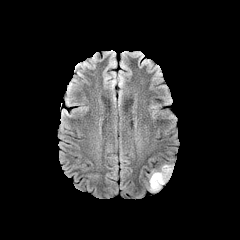
FLAIR MRI.
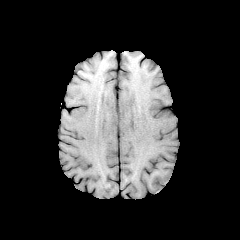
T1-weighted MR.
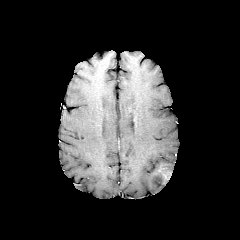
Same slice, post-contrast T1-weighted MR image.
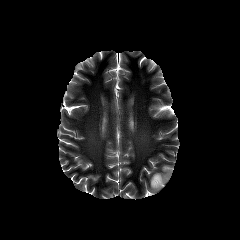
Same slice, T2-weighted MR.
Brain; Image size 240x240
edema:
  - box(149, 164, 173, 192)